Brain
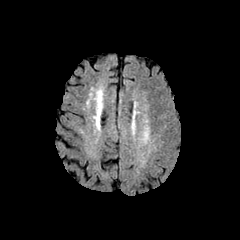
FLAIR MR image.
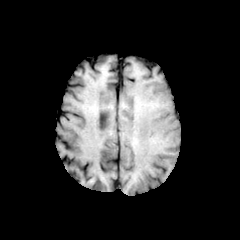
T1-weighted MRI.
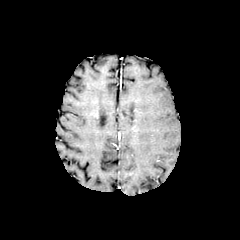
Same slice, post-contrast T1-weighted MR image.
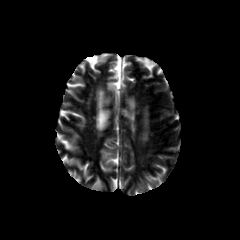
Same slice, T2-weighted MR image.
The edema appears at 142:119:148:141.